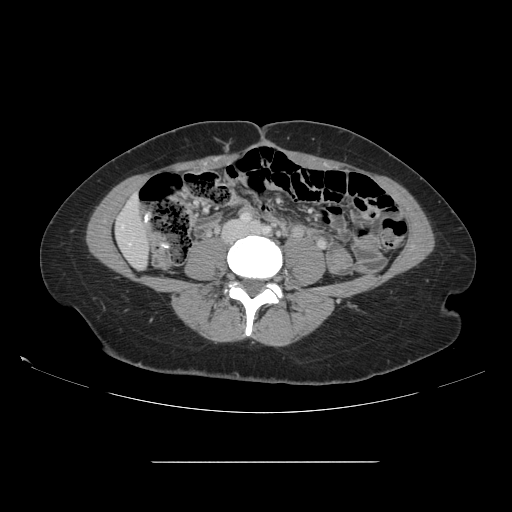
512x512 px, CT image

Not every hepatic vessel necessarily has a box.
Segmented structures:
- hepatic vessel: bbox(121, 225, 123, 229); bbox(129, 243, 130, 245)